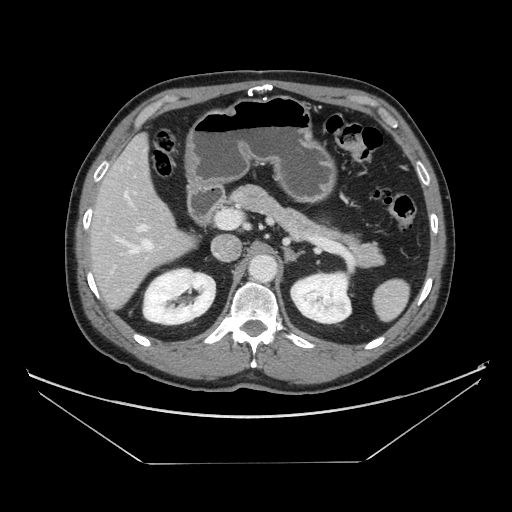 CT slice. {"pancreas": ["box=[228, 185, 383, 266]"]}